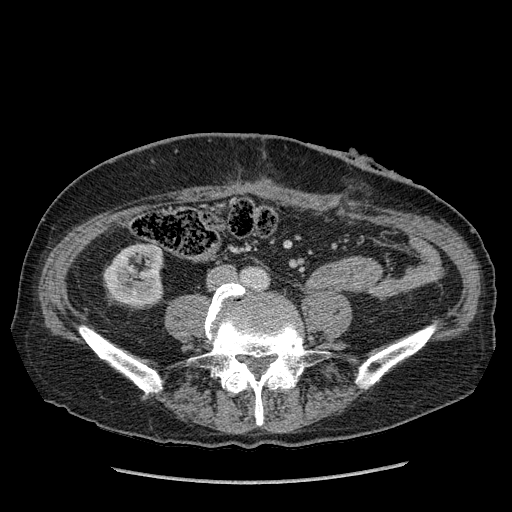

CT. 512x512. Abdomen. Kidney: bounding box bbox(104, 244, 161, 305).